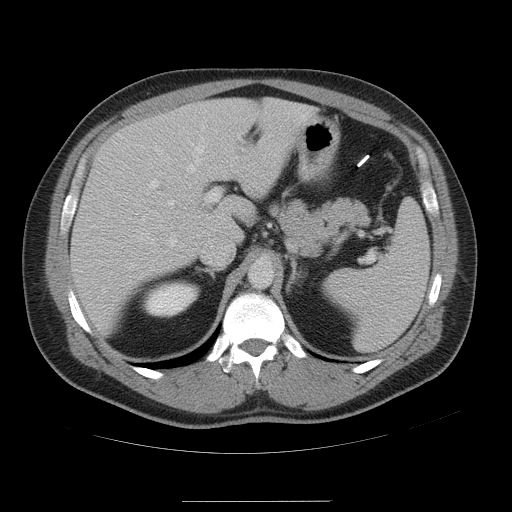

CT scan slice
spleen: box(324, 200, 428, 350)